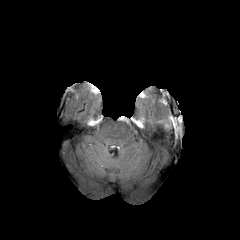
FLAIR MRI.
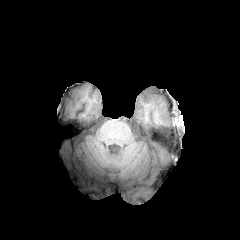
Same slice, T1-weighted MRI.
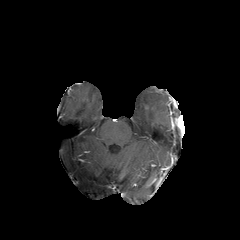
Post-contrast T1-weighted MR image.
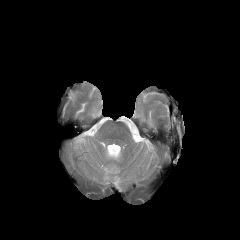
T2-weighted magnetic resonance.
Head
<segmentation>
  <edema>(102,144,121,160), (124,118,133,128), (137,112,152,124)</edema>
</segmentation>